Slice 7 of 39, MRI, Image size 35x46 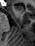
Anterior hippocampus = x1=14, y1=5, x2=24, y2=11.